FLAIR magnetic resonance.
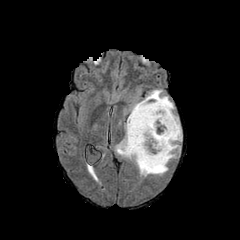
T1-weighted MR image.
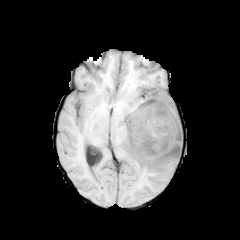
Post-contrast T1-weighted MR.
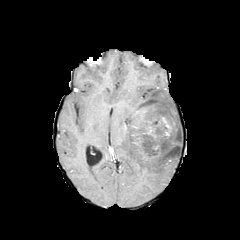
T2-weighted MRI.
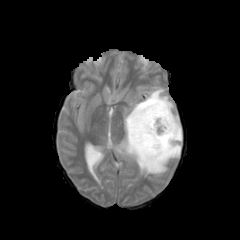
240x240 px, Head
non-enhancing_tumor_core:
  - rect(126, 96, 179, 160)
edema:
  - rect(125, 88, 182, 154)
  - rect(115, 122, 177, 177)
enhancing_tumor:
  - rect(142, 126, 153, 135)
  - rect(162, 117, 171, 135)
  - rect(135, 108, 146, 125)